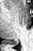
33x51 px | MR | Medial temporal lobe

posterior_hippocampus:
  - box(7, 41, 17, 45)